CT image, Abdomen, Slice 37 of 106

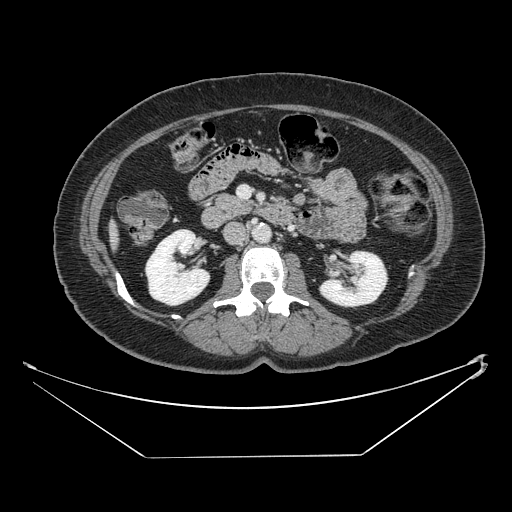
pancreas:
  - 212,192,255,223